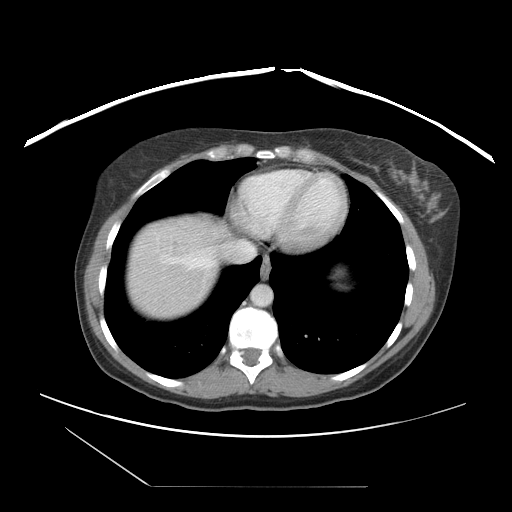

CT slice, Abdomen
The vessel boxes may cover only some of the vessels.
Annotated regions:
* hepatic vessel: [168, 247, 170, 248], [172, 254, 214, 267], [164, 260, 165, 262], [235, 241, 254, 257]